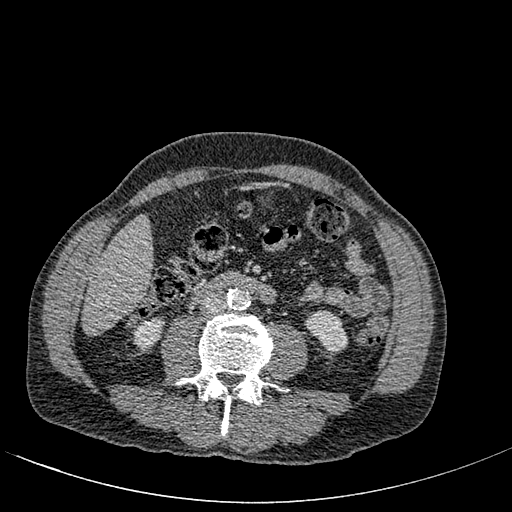 CT
Segmented structures:
- kidney: <box>134,318,164,349</box>, <box>305,311,347,351</box>
- liver: <box>82,215,152,333</box>